CT image | Image width 330 mm
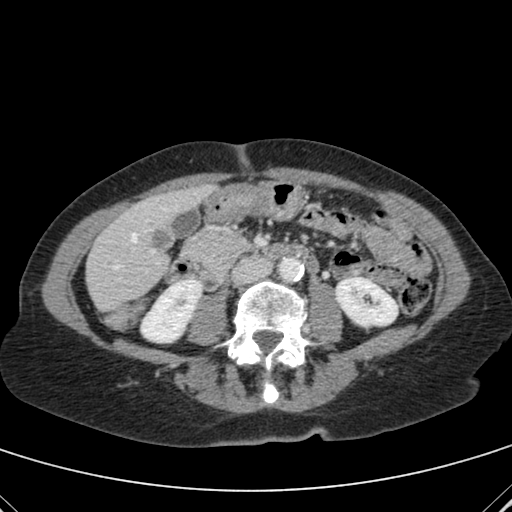

Kidney: bounding box 336 278 396 325, 141 280 201 342.
Liver: bounding box 86 185 208 310.
Liver lesion: bounding box 148 227 174 252.